Slice 342/624 | Abdomen | CT image 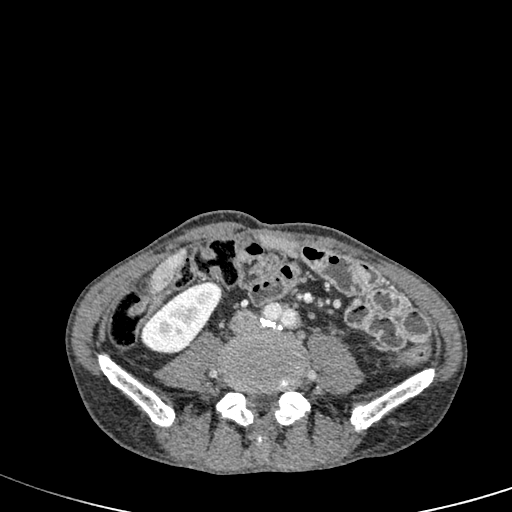 Liver = 151 249 185 291.
Kidney = 142 283 220 352.